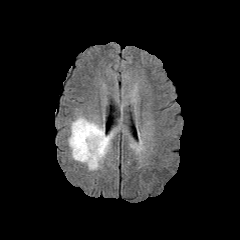
FLAIR magnetic resonance.
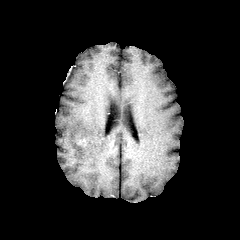
T1-weighted MR image of the same slice.
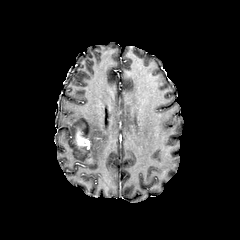
Post-contrast T1-weighted MRI.
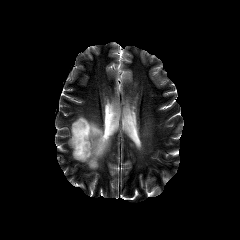
T2-weighted MRI.
Brain
The edema is at left=67, top=114, right=118, bottom=171. The non-enhancing tumor core is at left=74, top=130, right=83, bottom=149. The enhancing tumor is at left=76, top=131, right=89, bottom=149.